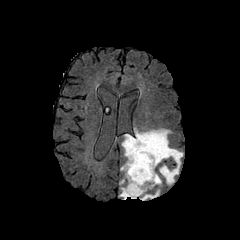
FLAIR MR image.
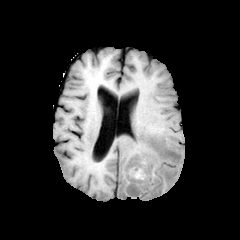
T1-weighted MR image.
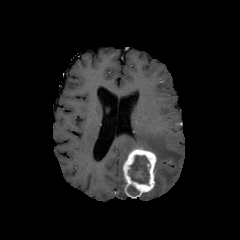
Same slice, post-contrast T1-weighted MR.
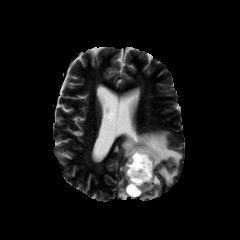
T2-weighted MR image.
240x240.
Edema: (121, 128, 182, 185), (118, 179, 127, 199), (140, 173, 162, 200).
Non-enhancing tumor core: (131, 156, 148, 183).
Enhancing tumor: (122, 146, 157, 198).